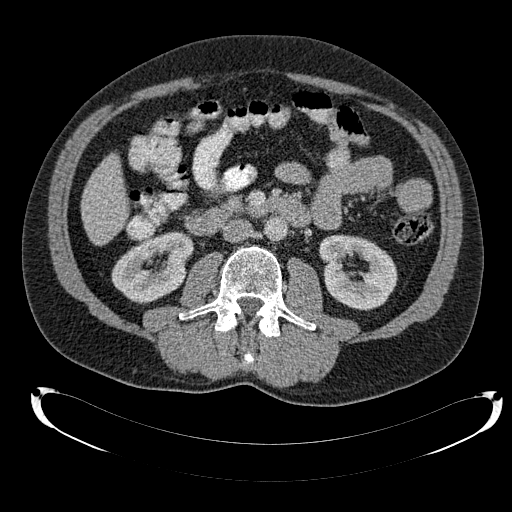
CT scan slice
Annotated regions:
• liver: 82,156,127,244
• kidney: 112,233,191,302; 320,235,396,309